240x240 px
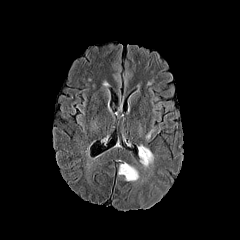
FLAIR MR.
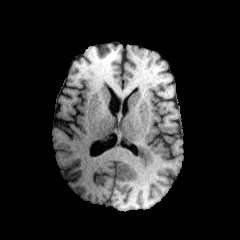
T1-weighted magnetic resonance.
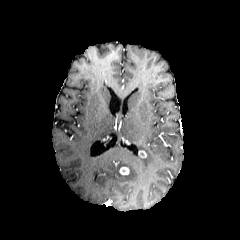
Same slice, post-contrast T1-weighted MR image.
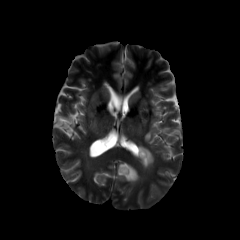
Same slice, T2-weighted MR.
<segmentation>
  <enhancing_tumor>region(138, 150, 147, 158); region(119, 166, 129, 175)</enhancing_tumor>
  <edema>region(119, 162, 139, 181); region(138, 146, 153, 168); region(144, 129, 156, 140)</edema>
</segmentation>